FLAIR MR image.
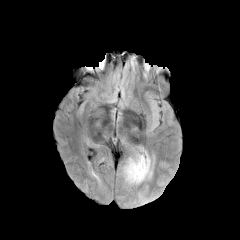
T1-weighted MRI.
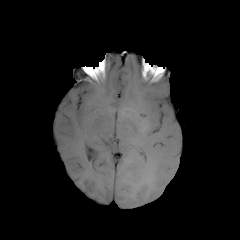
Post-contrast T1-weighted MR image.
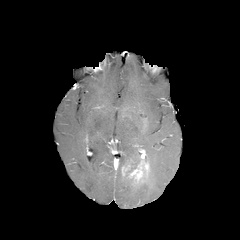
T2-weighted MR image.
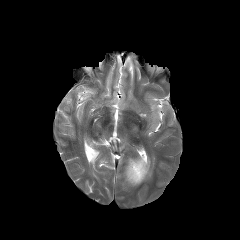
Brain
Edema = {"x1": 125, "y1": 155, "x2": 140, "y2": 167}.
Enhancing tumor = {"x1": 122, "y1": 165, "x2": 130, "y2": 176}, {"x1": 129, "y1": 154, "x2": 148, "y2": 183}.
Non-enhancing tumor core = {"x1": 126, "y1": 161, "x2": 138, "y2": 175}.